512x512. Computed tomography. 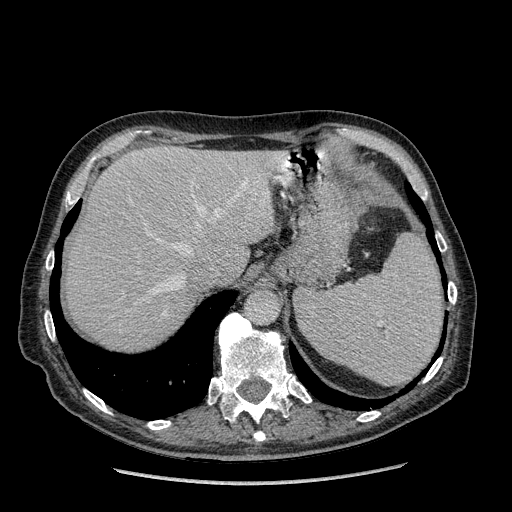

{
  "liver": [
    "<box>66,146,284,352</box>"
  ]
}